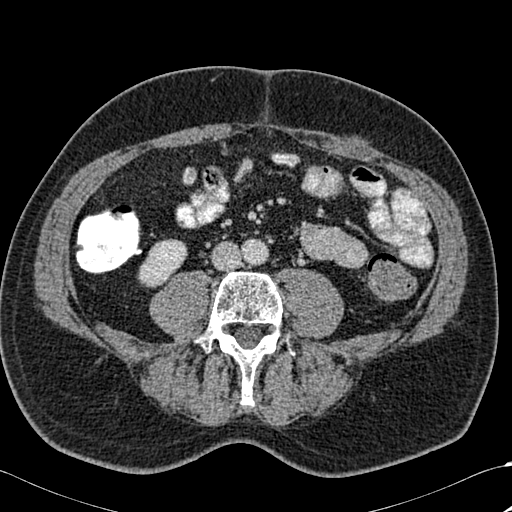

Computed tomography
bone:
  - (x1=195, y1=271, x2=282, y2=405)
kidney:
  - (x1=140, y1=241, x2=185, y2=285)